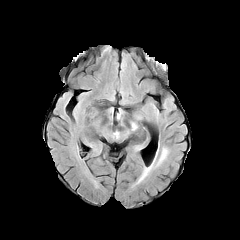
FLAIR MR image.
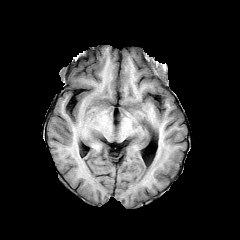
T1-weighted MR image.
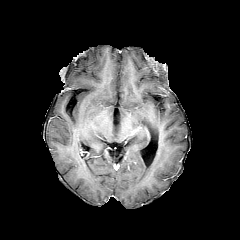
Post-contrast T1-weighted MR.
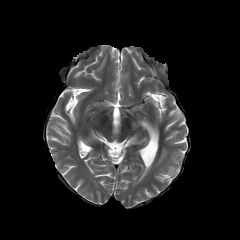
Same slice, T2-weighted magnetic resonance.
Findings:
- edema: (134,147,169,185)